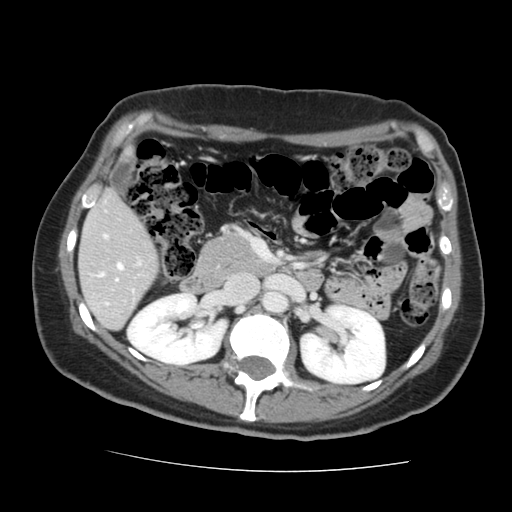

Image size 512x512 | CT slice | Liver

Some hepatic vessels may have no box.
Hepatic vessel — [x1=117, y1=264, x2=122, y2=269], [x1=115, y1=279, x2=116, y2=281], [x1=104, y1=235, x2=106, y2=238], [x1=97, y1=273, x2=103, y2=276], [x1=137, y1=262, x2=139, y2=265].